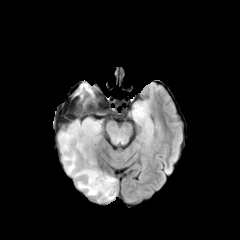
FLAIR magnetic resonance.
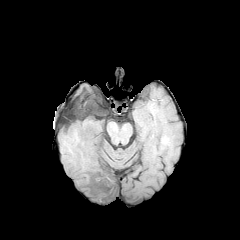
Same slice, T1-weighted magnetic resonance.
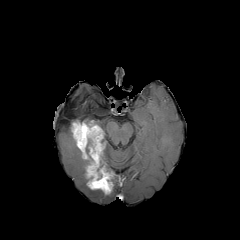
Post-contrast T1-weighted MR of the same slice.
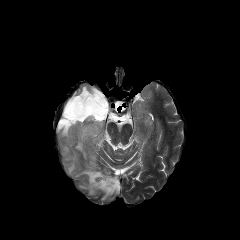
Same slice, T2-weighted MRI.
240x240, Head
2 enhancing tumor regions are located at bbox(86, 161, 113, 194); bbox(71, 120, 102, 158). 5 edema regions appear at bbox(132, 102, 146, 119); bbox(75, 84, 93, 95); bbox(68, 108, 94, 123); bbox(78, 181, 116, 199); bbox(59, 126, 86, 179). 2 non-enhancing tumor core regions are located at bbox(85, 138, 106, 172); bbox(86, 98, 93, 105).